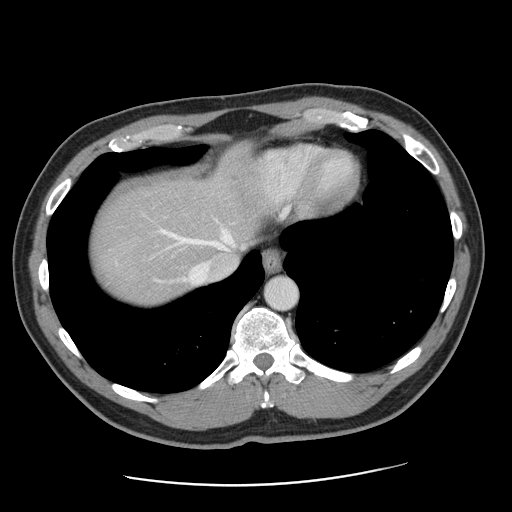

Abdomen; 512x512 px; CT slice

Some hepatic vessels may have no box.
2 hepatic vessel regions are bounded by [158,280,160,281], [160,227,245,285].